Field of view 320x320 mm; CT; Liver
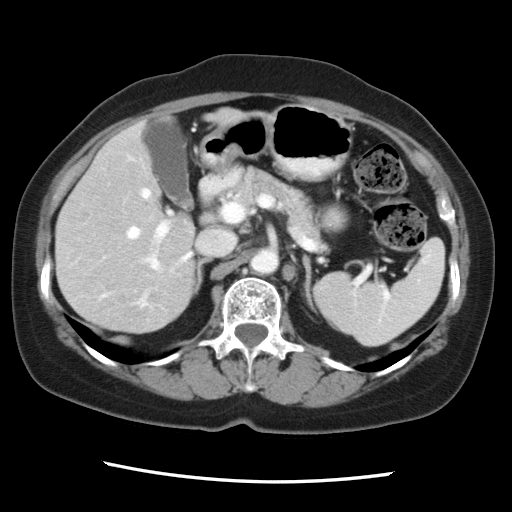

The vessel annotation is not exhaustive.
11 hepatic vessel regions are bounded by left=134, top=301, right=138, bottom=304; left=175, top=252, right=190, bottom=265; left=141, top=187, right=151, bottom=199; left=168, top=211, right=171, bottom=214; left=126, top=226, right=141, bottom=239; left=146, top=303, right=152, bottom=307; left=198, top=231, right=234, bottom=253; left=106, top=293, right=111, bottom=295; left=144, top=288, right=151, bottom=296; left=221, top=195, right=244, bottom=222; left=141, top=219, right=170, bottom=271.